CT slice; Liver
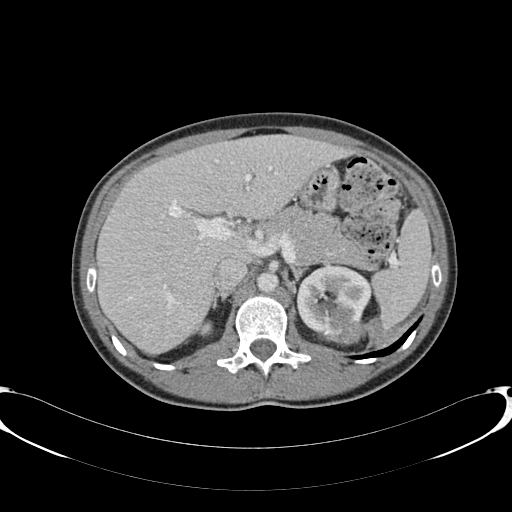 Kidney: (left=298, top=265, right=370, bottom=342).
Liver: (left=97, top=135, right=353, bottom=353).